Brain, Slice 50 of 155
FLAIR MR image.
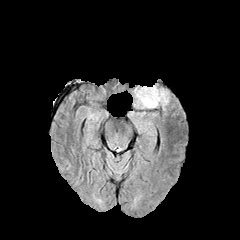
T1-weighted MRI.
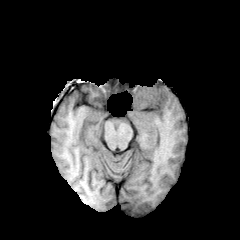
Post-contrast T1-weighted MRI.
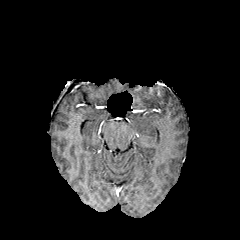
T2-weighted MRI.
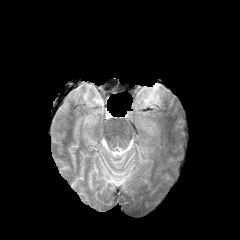
<segmentation>
  <edema><box>135,85,165,107</box></edema>
</segmentation>